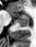

MR

<segmentation>
  <anterior_hippocampus>box=[11, 13, 27, 16]</anterior_hippocampus>
  <posterior_hippocampus>box=[16, 17, 29, 27]</posterior_hippocampus>
</segmentation>